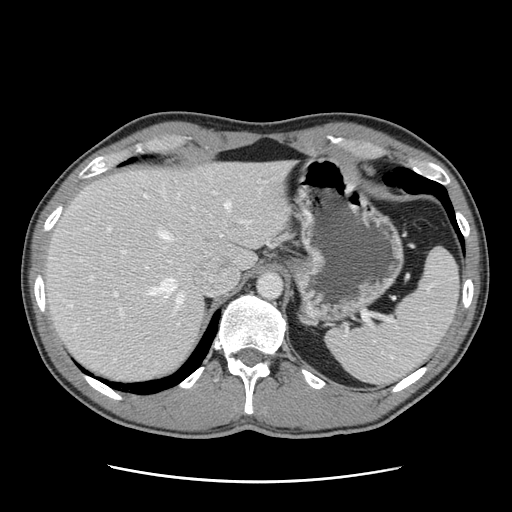
CT slice. 512x512. Liver.

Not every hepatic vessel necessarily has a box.
<segmentation>
  <hepatic_vessel><box>120,308,122,314</box>, <box>159,231,170,239</box>, <box>224,202,230,208</box>, <box>143,194,147,197</box>, <box>149,278,175,297</box>, <box>145,267,147,268</box>, <box>175,294,183,309</box>, <box>108,228,110,230</box>, <box>114,292,116,295</box>, <box>214,192,215,193</box>, <box>241,220,248,225</box>, <box>68,302,72,306</box>, <box>90,277,92,279</box>, <box>122,250,125,252</box></hepatic_vessel>
</segmentation>